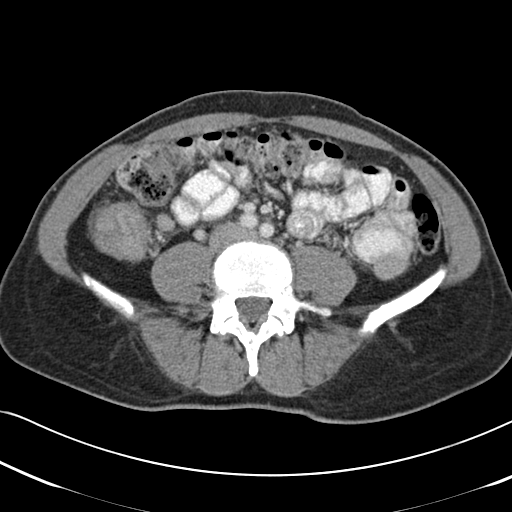
CT; 512x512 px
Colon tumor at bbox=[89, 202, 149, 260].